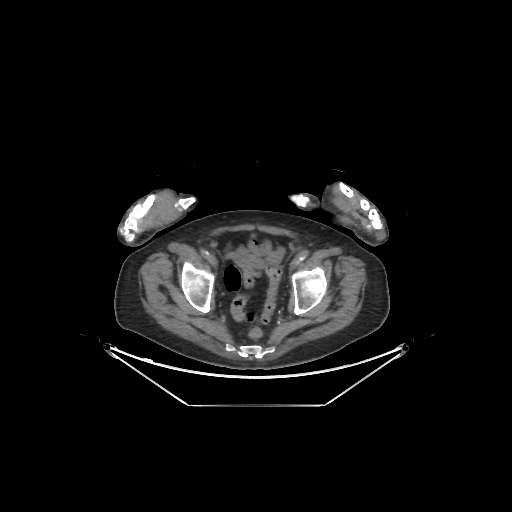

CT scan slice, 512x512
* bone: box=[175, 197, 195, 209]; box=[292, 266, 326, 314]; box=[226, 344, 274, 358]; box=[296, 195, 308, 206]; box=[181, 262, 213, 312]; box=[121, 195, 155, 240]; box=[339, 182, 382, 228]